MR | Slice index 11 | Medial temporal lobe 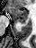

Segmented structures:
- anterior hippocampus: rect(9, 7, 26, 21)
- posterior hippocampus: rect(20, 22, 24, 22)